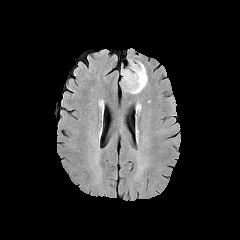
FLAIR MR image.
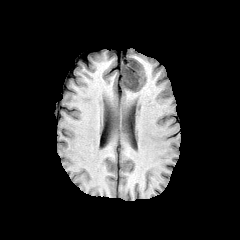
T1-weighted MRI.
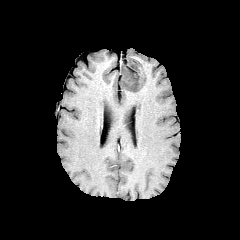
Post-contrast T1-weighted magnetic resonance.
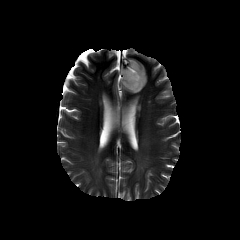
T2-weighted MR of the same slice.
Head.
Non-enhancing tumor core = (122, 60, 143, 90).
Edema = (121, 62, 147, 93).